Brain
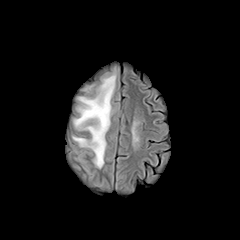
FLAIR magnetic resonance.
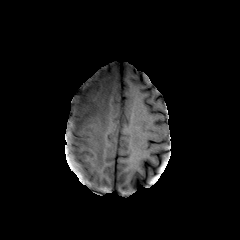
T1-weighted MR of the same slice.
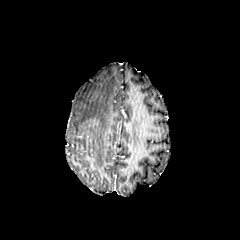
Post-contrast T1-weighted MR image.
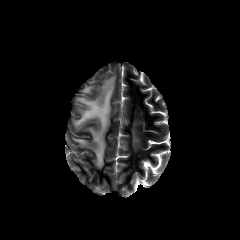
T2-weighted MRI.
* edema: <bbox>74, 74, 115, 167</bbox>